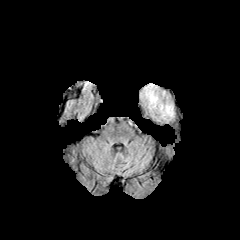
FLAIR MR image.
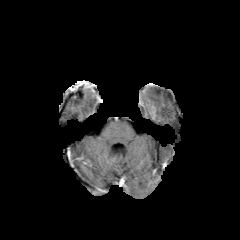
T1-weighted MR image.
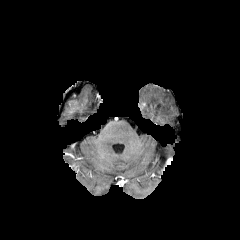
Post-contrast T1-weighted MR image of the same slice.
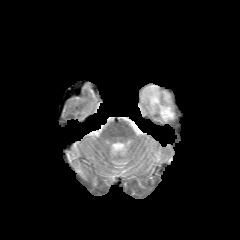
Same slice, T2-weighted MR.
240x240 px.
* edema: (left=139, top=83, right=174, bottom=119)